Image size 512x512, Abdomen, CT slice
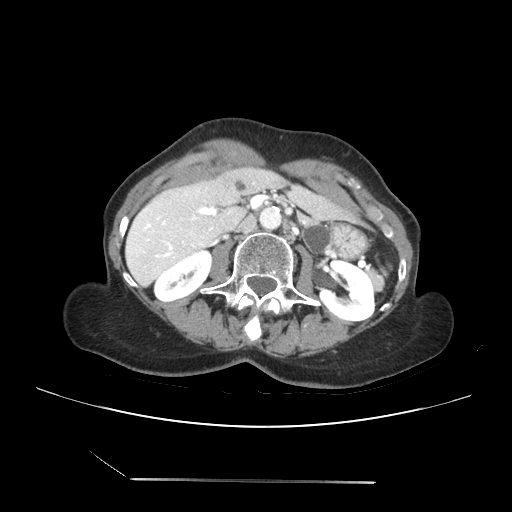 2 pancreas regions are bounded by left=315, top=228, right=333, bottom=254; left=297, top=212, right=326, bottom=252. The pancreatic tumor is located at left=304, top=225, right=330, bottom=253.